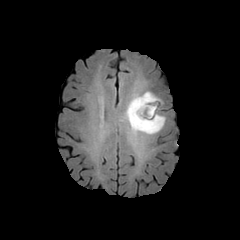
FLAIR MRI.
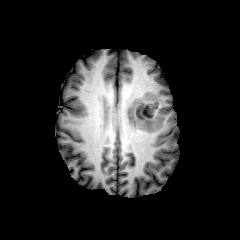
T1-weighted magnetic resonance.
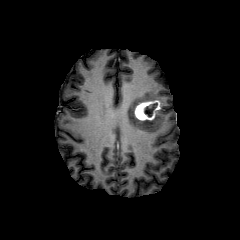
Post-contrast T1-weighted MRI.
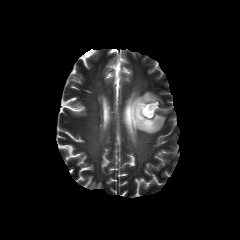
T2-weighted MR image.
Image size 240x240
edema:
  - {"x1": 126, "y1": 92, "x2": 165, "y2": 135}
non-enhancing_tumor_core:
  - {"x1": 144, "y1": 103, "x2": 157, "y2": 116}
enhancing_tumor:
  - {"x1": 133, "y1": 100, "x2": 160, "y2": 121}